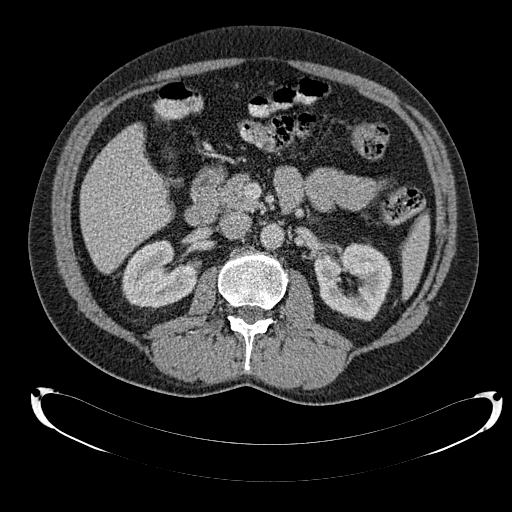 CT slice

<segmentation>
  <liver>[x1=79, y1=124, x2=170, y2=272]</liver>
  <kidney>[x1=123, y1=241, x2=196, y2=307], [x1=315, y1=244, x2=391, y2=320]</kidney>
</segmentation>